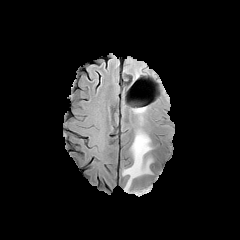
FLAIR magnetic resonance.
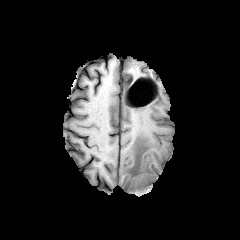
Same slice, T1-weighted MRI.
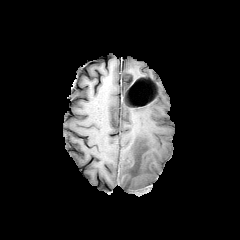
Post-contrast T1-weighted MRI.
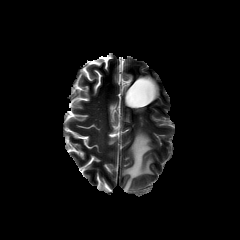
T2-weighted MR image of the same slice.
Brain, 240x240 px
<segmentation>
  <edema><box>122,129,151,191</box></edema>
</segmentation>